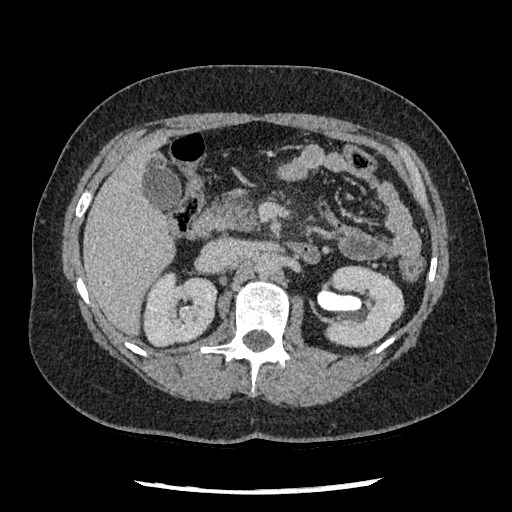 CT scan slice; Abdomen
pancreas: [x1=211, y1=193, x2=259, y2=230]